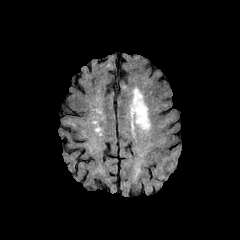
FLAIR magnetic resonance.
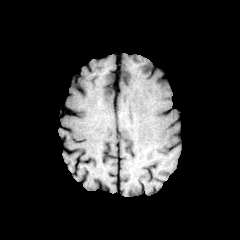
Same slice, T1-weighted MRI.
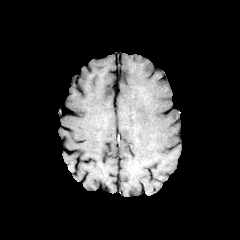
Post-contrast T1-weighted magnetic resonance of the same slice.
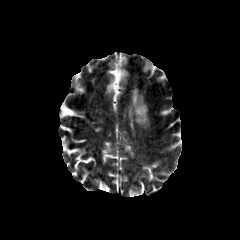
Same slice, T2-weighted MRI.
Image size 240x240
<segmentation>
  <edema>(left=130, top=88, right=149, bottom=128)</edema>
</segmentation>